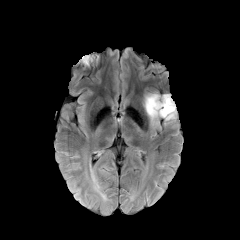
FLAIR MRI.
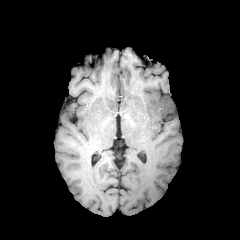
T1-weighted MR.
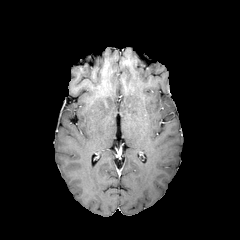
Same slice, post-contrast T1-weighted magnetic resonance.
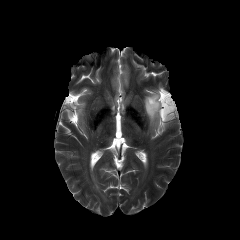
Same slice, T2-weighted MR.
{
  "edema": [
    "rect(144, 92, 176, 128)"
  ],
  "non-enhancing_tumor_core": [
    "rect(158, 95, 171, 116)"
  ]
}